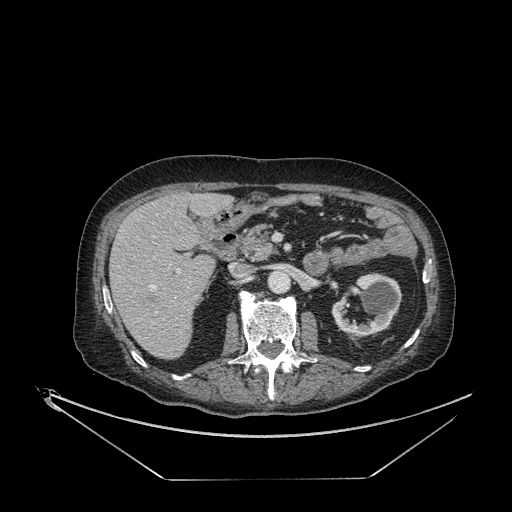 CT image, Liver
The liver is bounded by x1=110, y1=193, x2=233, y2=359. The liver lesion is bounded by x1=146, y1=296, x2=157, y2=303. 2 kidney regions appear at x1=349, y1=286, x2=360, y2=294; x1=332, y1=273, x2=401, y2=336.